Image width 400 mm. Slice index 397. CT slice.

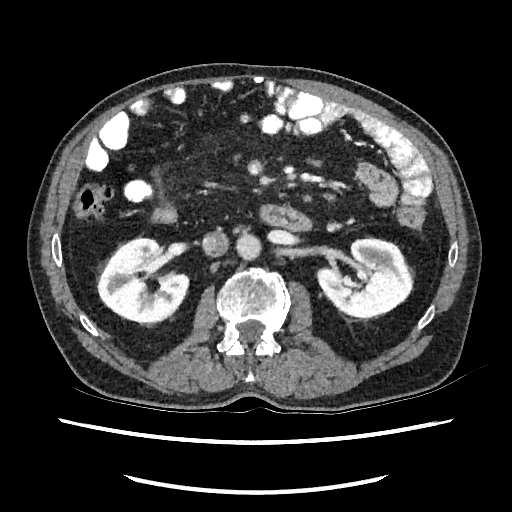 • kidney: [317,238,413,319], [97,237,188,326]